FLAIR MRI.
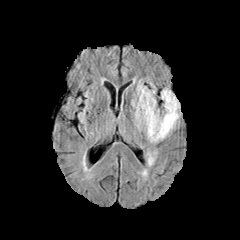
T1-weighted MR.
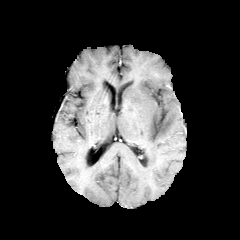
Post-contrast T1-weighted MR image.
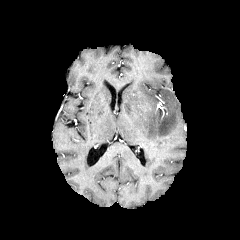
T2-weighted magnetic resonance.
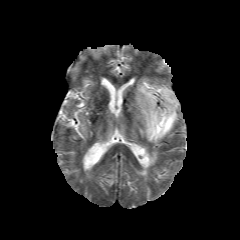
Edema: bounding box (135, 80, 180, 142).